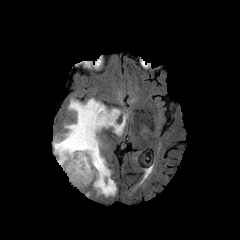
FLAIR magnetic resonance.
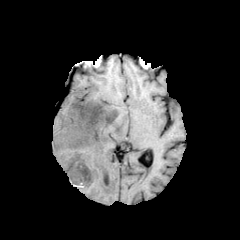
T1-weighted MR.
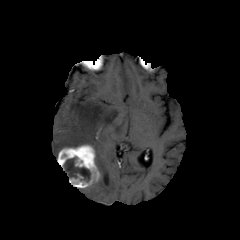
Post-contrast T1-weighted MR of the same slice.
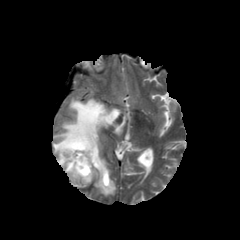
T2-weighted MRI of the same slice.
Brain
{
  "enhancing_tumor": [
    {"x1": 57, "y1": 144, "x2": 101, "y2": 188}
  ],
  "non-enhancing_tumor_core": [
    {"x1": 64, "y1": 158, "x2": 90, "y2": 180}
  ],
  "edema": [
    {"x1": 52, "y1": 97, "x2": 129, "y2": 196}
  ]
}